512x512 | CT slice | Slice 235 of 605
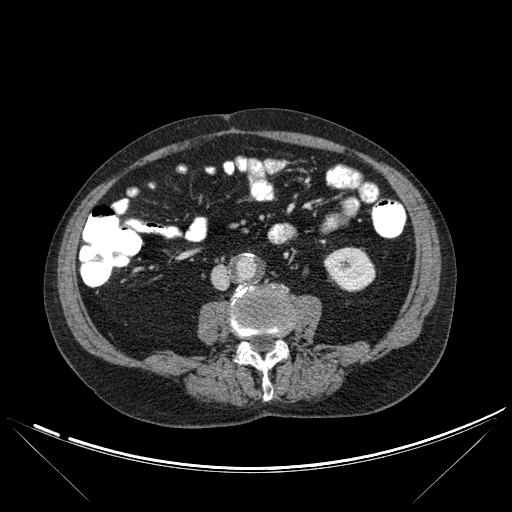 2 bone regions appear at bbox=[236, 340, 288, 400]; bbox=[230, 286, 292, 338]. The kidney is bounded by bbox=[324, 248, 374, 290].